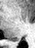
MR image, Medial temporal lobe

Annotated regions:
* posterior hippocampus: (12,38,18,40)